CT scan slice | Abdomen | 512x512

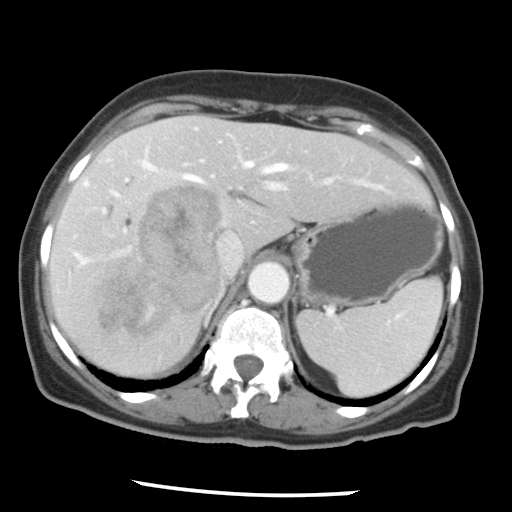

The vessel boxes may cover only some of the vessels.
hepatic_vessel:
  - x1=181, y1=173, x2=206, y2=183
  - x1=240, y1=156, x2=254, y2=168
  - x1=72, y1=251, x2=88, y2=265
  - x1=261, y1=163, x2=286, y2=173
  - x1=218, y1=233, x2=240, y2=270
  - x1=135, y1=147, x2=164, y2=174
  - x1=82, y1=177, x2=89, y2=188
  - x1=124, y1=151, x2=125, y2=153
  - x1=101, y1=157, x2=111, y2=162
  - x1=268, y1=183, x2=277, y2=188
  - x1=109, y1=189, x2=120, y2=197
  - x1=223, y1=215, x2=227, y2=223
  - x1=113, y1=247, x2=129, y2=255
liver_tumor:
  - x1=93, y1=182, x2=224, y2=337